T2-weighted MR image.
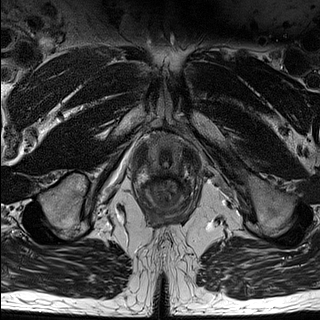
ADC MR.
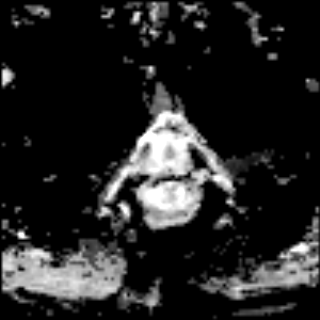
320x320
<segmentation>
  <prostate_transition_zone>154, 144, 179, 173</prostate_transition_zone>
</segmentation>